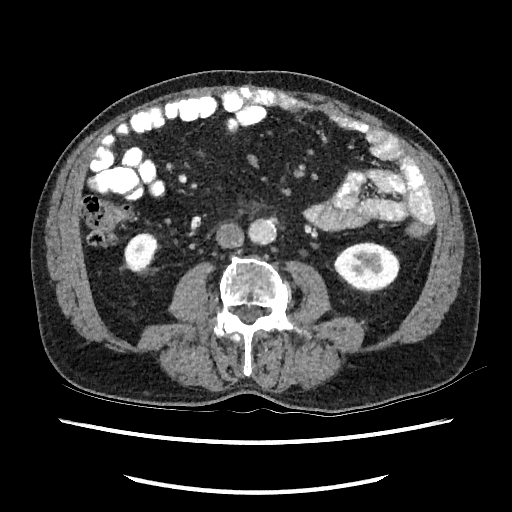

Abdomen. CT scan slice.

Kidney = region(124, 233, 157, 271); region(334, 243, 399, 291).